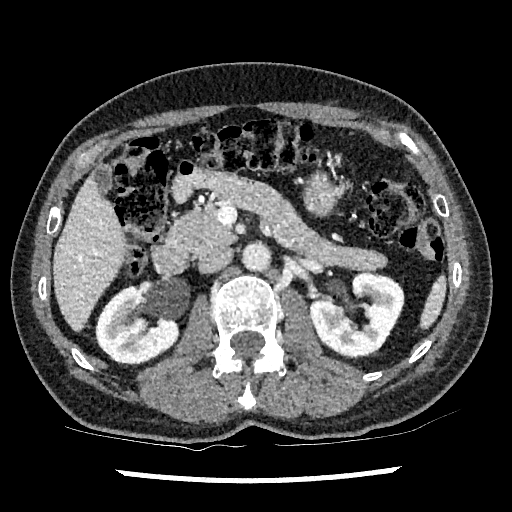 CT

Kidney — x1=311, y1=274, x2=403, y2=355; x1=97, y1=287, x2=177, y2=362.
Liver — x1=54, y1=173, x2=127, y2=331.